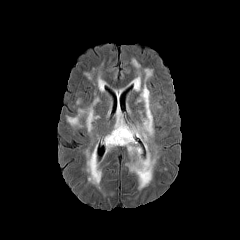
FLAIR MRI.
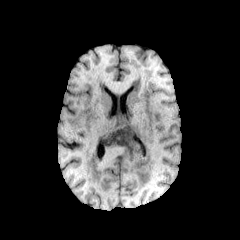
T1-weighted magnetic resonance.
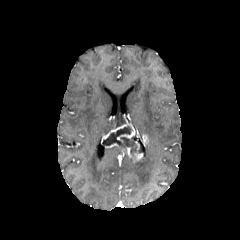
Post-contrast T1-weighted MR of the same slice.
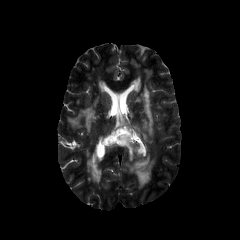
T2-weighted MR.
Enhancing tumor: bounding box bbox=[100, 124, 139, 143]; bbox=[140, 135, 150, 146]; bbox=[127, 147, 143, 160].
Edema: bounding box bbox=[66, 97, 100, 134]; bbox=[114, 118, 124, 128]; bbox=[82, 142, 102, 190]; bbox=[125, 146, 157, 190]; bbox=[97, 73, 105, 92]; bbox=[131, 59, 140, 69]; bbox=[127, 69, 154, 137].
Non-enhancing tumor core: bounding box bbox=[102, 127, 142, 155].